Slice 84/117, CT, Abdomen

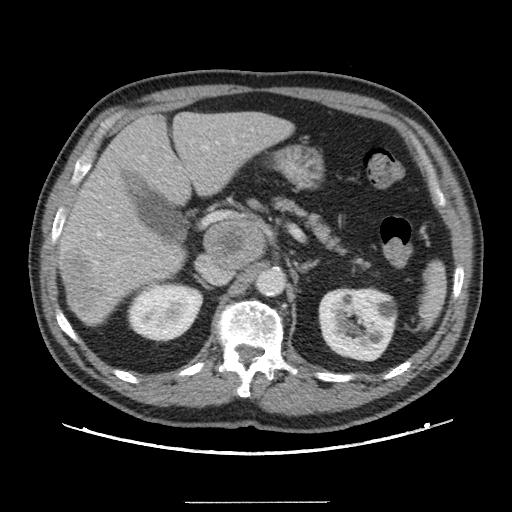

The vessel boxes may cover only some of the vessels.
liver_tumor:
  - bbox(62, 247, 106, 313)